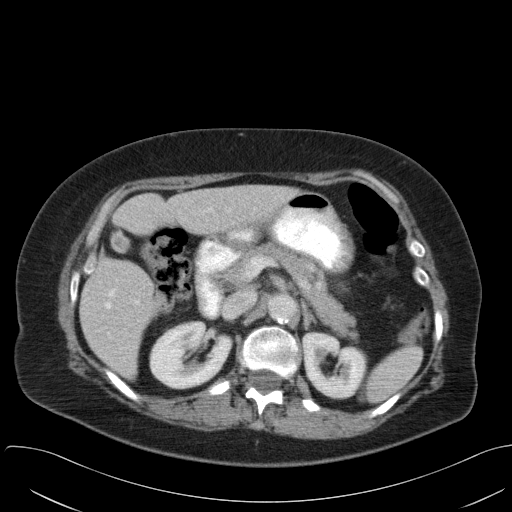
Computed tomography
<segmentation>
  <spleen>[366, 347, 422, 402]</spleen>
</segmentation>